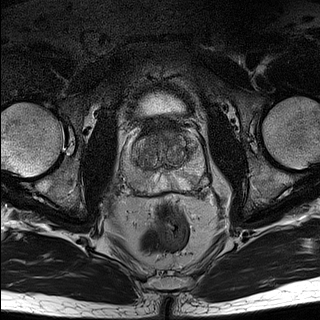
T2-weighted MRI.
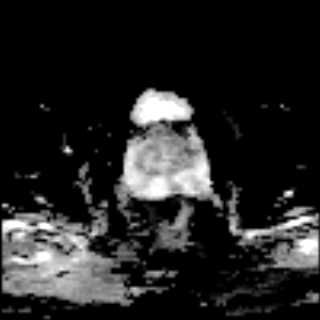
ADC magnetic resonance of the same slice.
Prostate; 320x320 px
prostate transition zone: (left=132, top=129, right=192, bottom=171) | prostate peripheral zone: (left=124, top=130, right=202, bottom=193)